CT image, 512x512 px
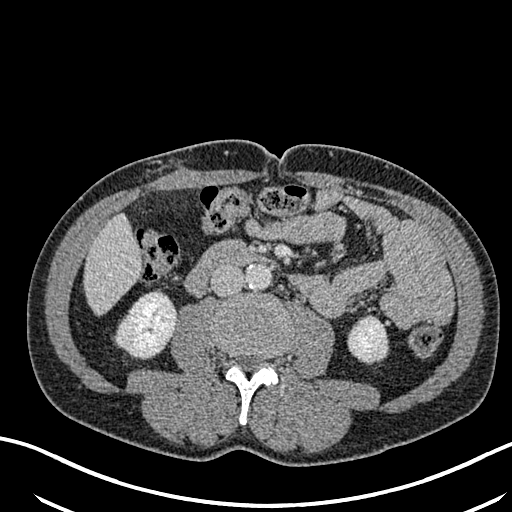
Annotated regions:
• kidney: [x1=349, y1=318, x2=386, y2=360], [x1=117, y1=293, x2=175, y2=356]
• liver: [x1=84, y1=214, x2=139, y2=315]